Slice 8/43; CT image; Abdomen; 512x512 px 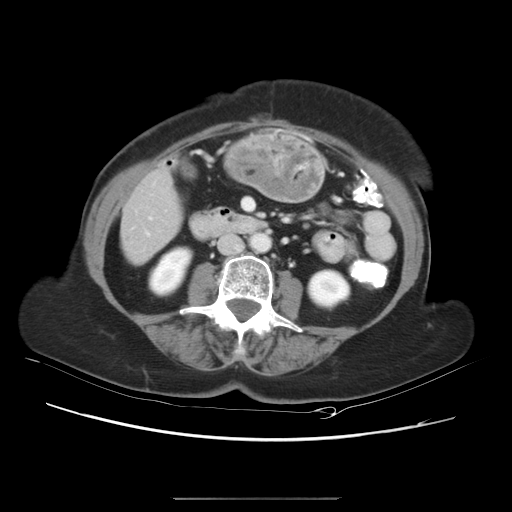

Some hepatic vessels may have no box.
5 hepatic vessel regions are bounded by 145:231:149:235, 165:210:166:211, 152:183:154:185, 149:217:151:219, 151:194:153:195.